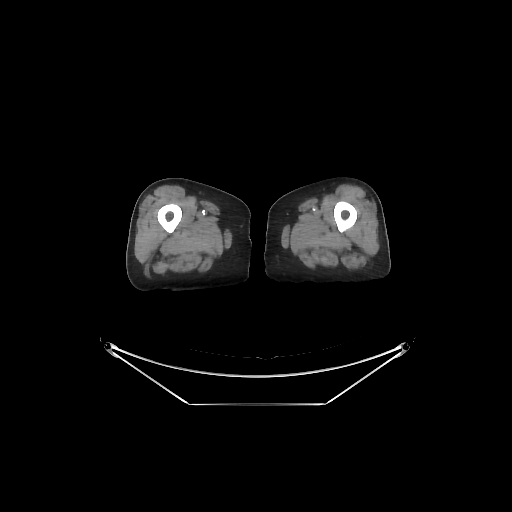

CT scan slice
Bone = x1=334, y1=201, x2=356, y2=232; x1=157, y1=203, x2=181, y2=232.